Computed tomography, Slice index 22

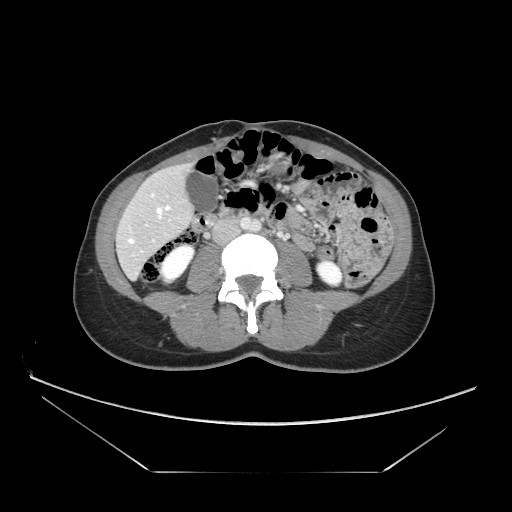 Findings:
• pancreas: left=222, top=206, right=229, bottom=215